Pelvis | CT | Slice 133/629 | Image size 512x512
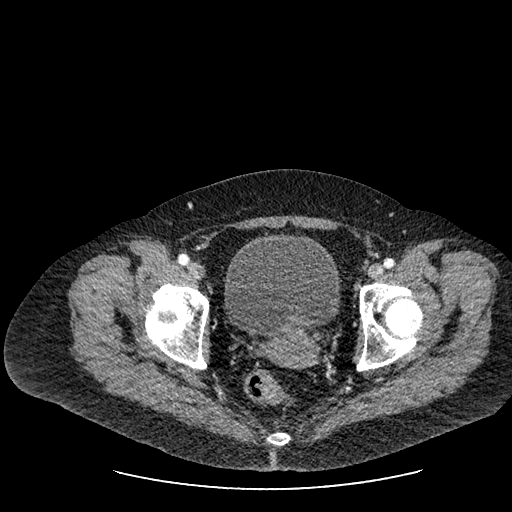
The urinary bladder is bounded by rect(225, 232, 339, 337).